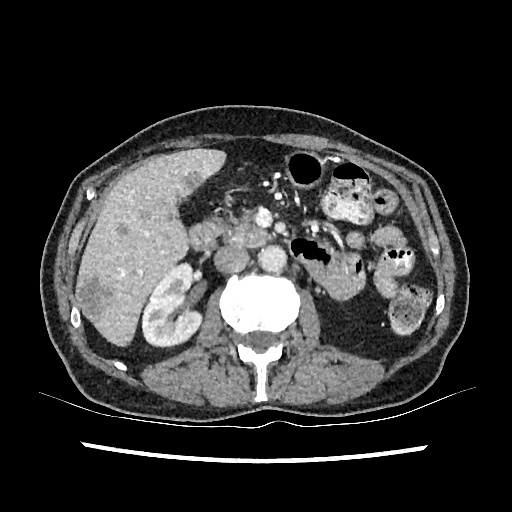 Abdomen, 512x512 px, CT scan slice
The kidney lies within (left=142, top=264, right=201, bottom=345). The liver is at (left=76, top=149, right=225, bottom=345). 5 liver lesion regions appear at (left=181, top=171, right=204, bottom=190), (left=117, top=224, right=127, bottom=234), (left=167, top=214, right=177, bottom=221), (left=140, top=211, right=150, bottom=220), (left=76, top=278, right=113, bottom=317).